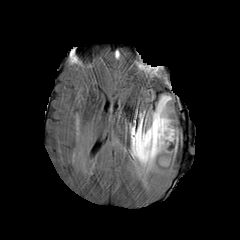
FLAIR MR.
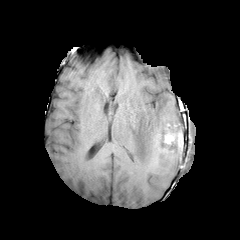
Same slice, T1-weighted MRI.
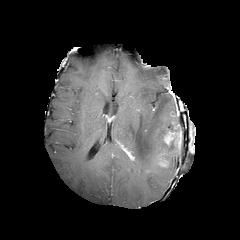
Same slice, post-contrast T1-weighted MR.
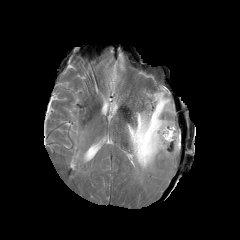
T2-weighted magnetic resonance.
Image size 240x240.
The edema is bounded by 126, 94, 179, 175. The enhancing tumor is bounded by 164, 131, 174, 143. The non-enhancing tumor core is located at 167, 131, 180, 145.